MR. Hippocampus. 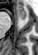
Segmented structures:
* anterior hippocampus: left=16, top=5, right=26, bottom=19